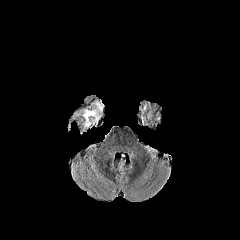
FLAIR MR image.
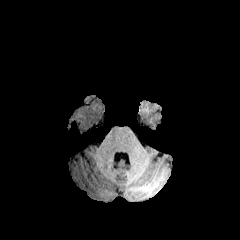
T1-weighted MR.
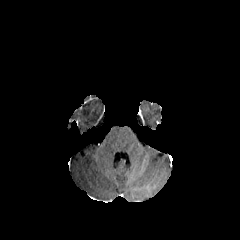
Post-contrast T1-weighted MR.
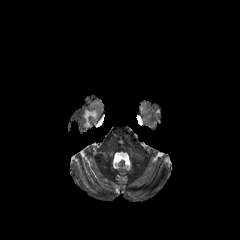
T2-weighted MR image.
edema: 71, 100, 104, 130